CT image; Image width 390 mm
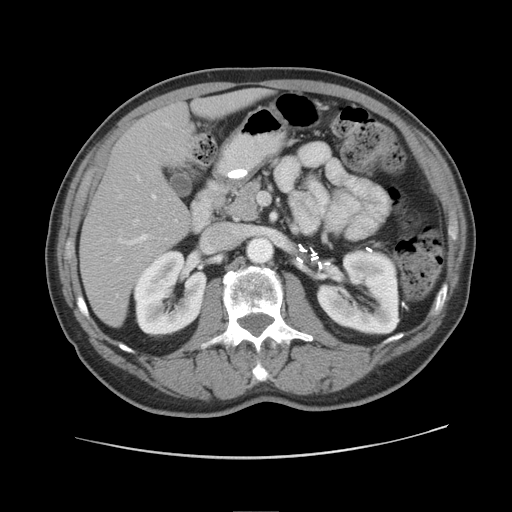

Findings:
* pancreas: box=[224, 177, 264, 223]